CT scan slice; Slice 41/537

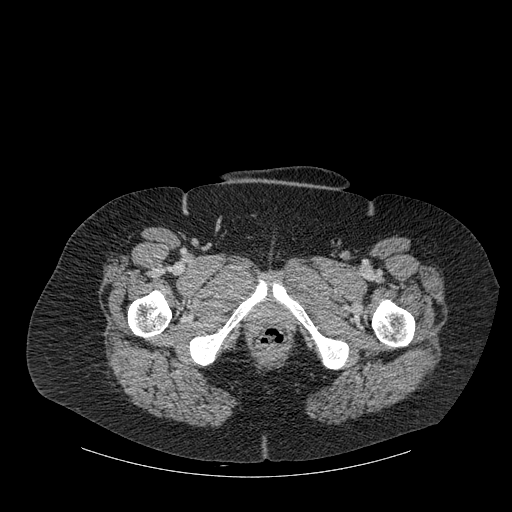

4 bone regions are located at l=189, t=280, r=267, b=365; l=372, t=300, r=414, b=346; l=128, t=290, r=171, b=337; l=273, t=283, r=348, b=368.